MR image. 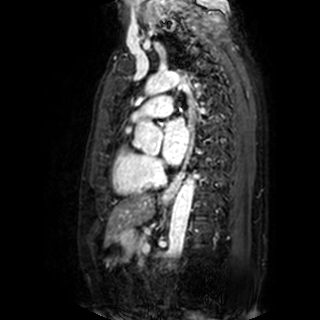

Annotated regions:
• left atrium: (163,117,189,164)